CT scan slice 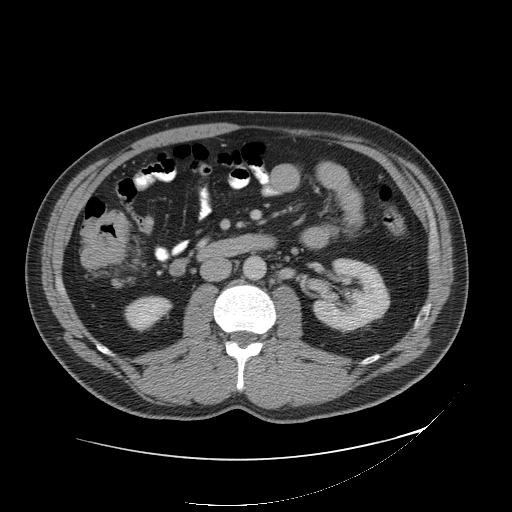

The colon tumor appears at box=[80, 214, 127, 268].